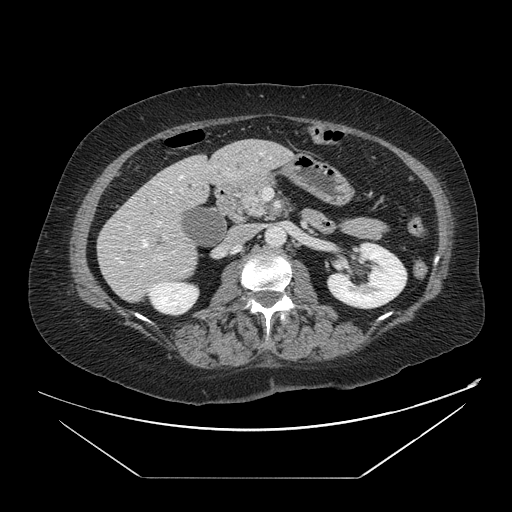 Abdomen, 512x512, CT scan slice
<segmentation>
  <pancreas>(x1=239, y1=175, x2=274, y2=214)</pancreas>
  <pancreatic_tumor>(x1=247, y1=196, x2=264, y2=217)</pancreatic_tumor>
</segmentation>